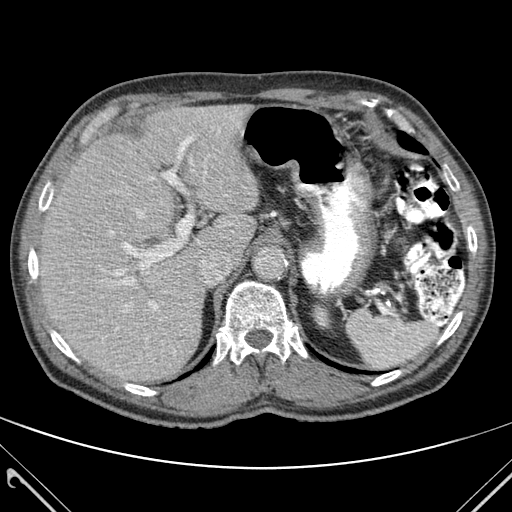

Liver; CT slice
The liver is at x1=38, y1=104, x2=257, y2=381. 9 bone regions appear at x1=445, y1=165, x2=458, y2=190; x1=214, y1=282, x2=306, y2=364; x1=51, y1=330, x2=77, y2=360; x1=125, y1=384, x2=155, y2=395; x1=28, y1=249, x2=37, y2=278; x1=438, y1=312, x2=461, y2=343; x1=468, y1=227, x2=476, y2=251; x1=372, y1=370, x2=400, y2=385; x1=39, y1=183, x2=52, y2=211. 3 lung regions are bounded by x1=397, y1=131, x2=427, y2=154; x1=322, y1=358, x2=352, y2=371; x1=198, y1=355, x2=208, y2=367.